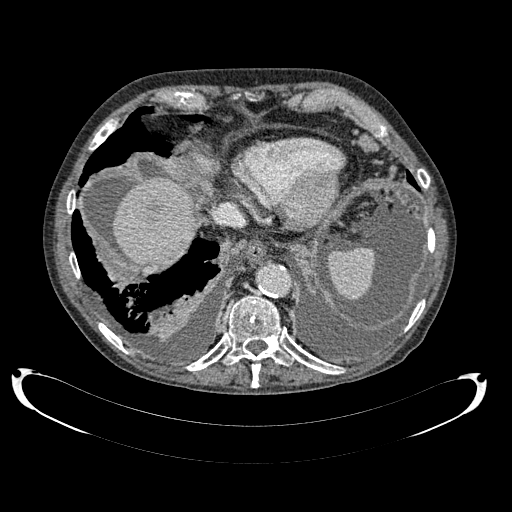
CT, Image size 512x512
liver: 113,178,197,269 | focal liver lesion: 141,202,160,222